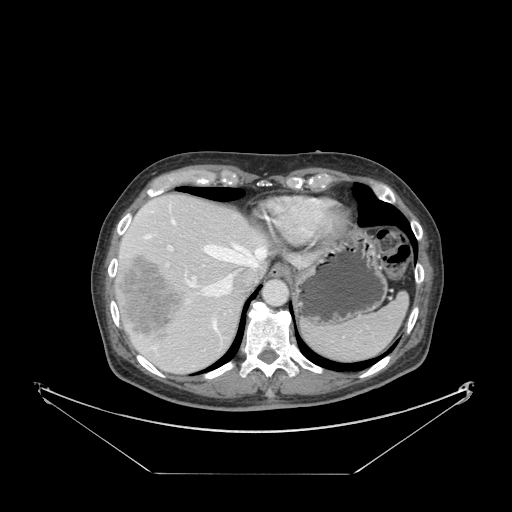 Abdomen; CT image

The spleen appears at 302 293 408 362.